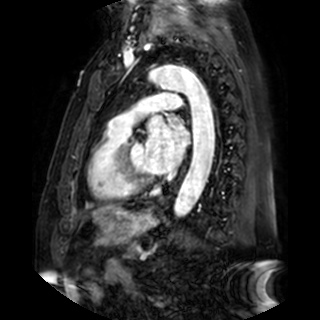

MRI slice
The left atrium is bounded by x1=145 y1=117 x2=189 y2=173.